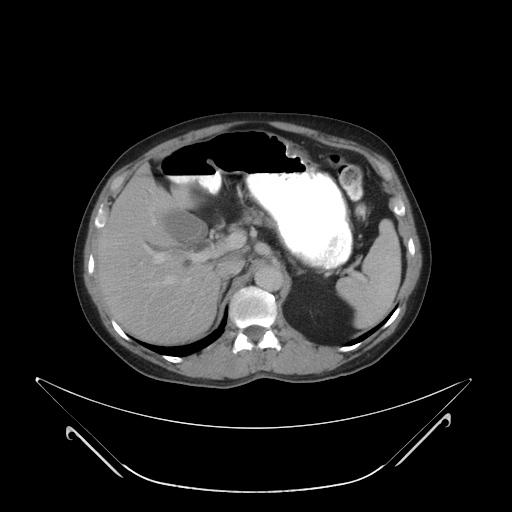 Abdomen; Computed tomography
The pancreas is at x1=241, y1=207, x2=275, y2=227.